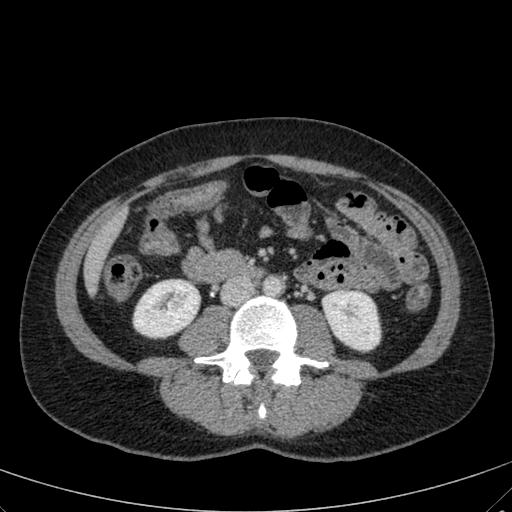
CT image | 512x512 px

• kidney: (134,280,198,336), (323,291,379,349)
• liver: (84,211,122,295)